Abdomen | Field of view 480 mm wide, 2.50 mm slice spacing | CT slice

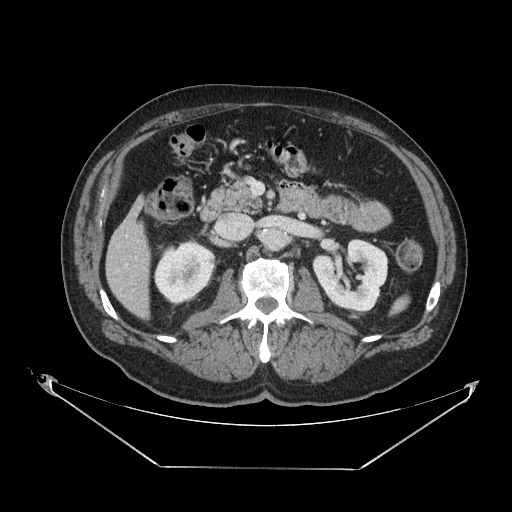
The pancreas is at [211,177,263,215].